Image width 240 mm, 240x240 px
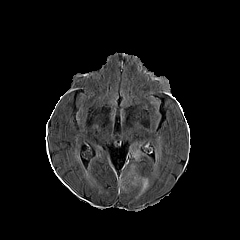
FLAIR magnetic resonance.
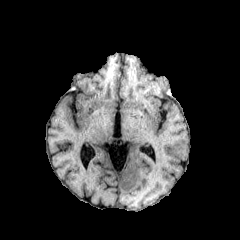
T1-weighted MR.
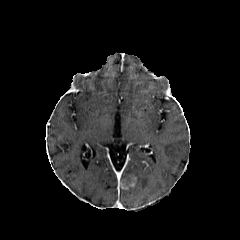
Post-contrast T1-weighted magnetic resonance of the same slice.
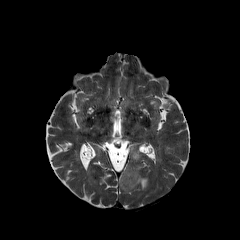
T2-weighted MR.
Segmented structures:
• edema: 131:150:144:161, 153:148:160:174, 136:177:149:195
• enhancing tumor: 120:172:137:190
• non-enhancing tumor core: 134:157:147:167